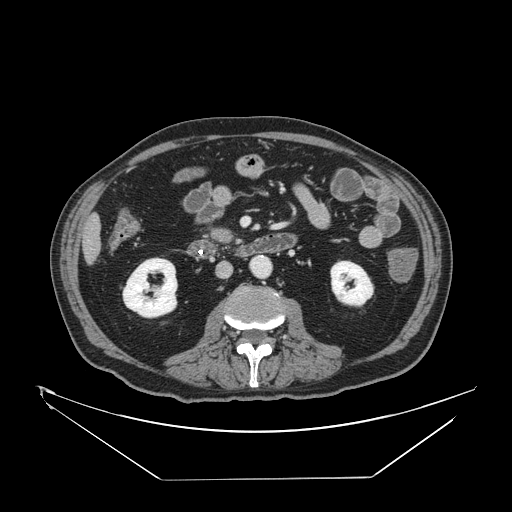
Image size 512x512; CT slice
pancreas: box=[205, 224, 237, 245] | pancreatic tumor: box=[211, 229, 232, 242]